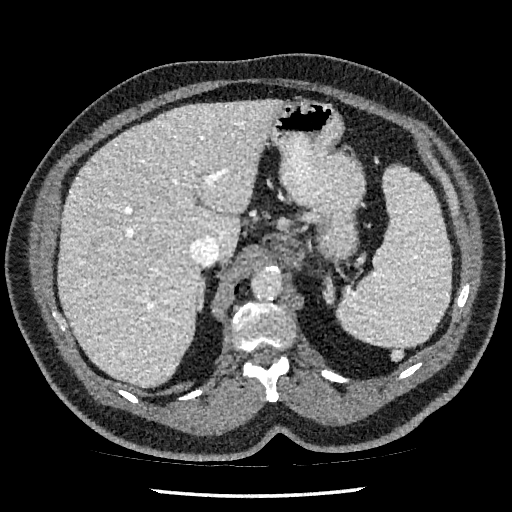
Abdomen. CT image. Liver at <bbox>58, 100, 280, 386</bbox>.